512x512 px | Liver | CT slice 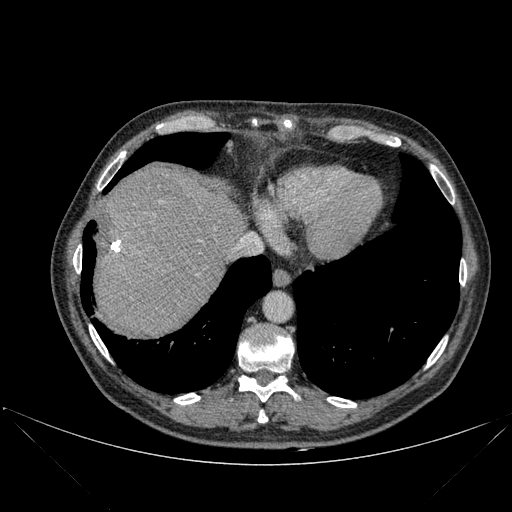
liver:
  - rect(93, 168, 239, 339)
lung:
  - rect(80, 220, 96, 315)
  - rect(92, 255, 271, 393)
  - rect(103, 132, 228, 193)
  - rect(293, 153, 461, 398)
bone:
  - rect(89, 325, 110, 360)
  - rect(97, 151, 125, 190)
  - rect(257, 410, 267, 423)
  - rect(73, 245, 81, 273)
  - rect(426, 339, 446, 367)
  - rect(459, 260, 466, 285)
  - rect(238, 330, 293, 372)
  - rect(386, 138, 400, 146)
  - rect(239, 376, 296, 401)
  - rect(174, 393, 200, 404)
  - rect(327, 397, 356, 407)
  - rect(430, 165, 454, 199)